Image size 240x240.
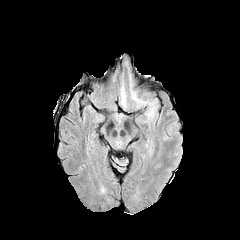
FLAIR MR.
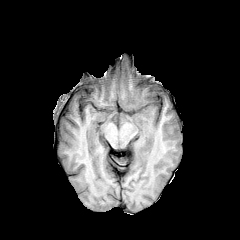
T1-weighted MRI.
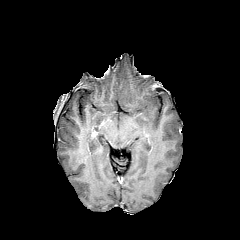
Post-contrast T1-weighted MRI.
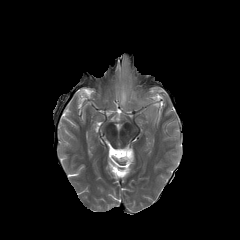
T2-weighted MR.
edema:
  - [119, 72, 158, 123]